Abdomen; CT slice

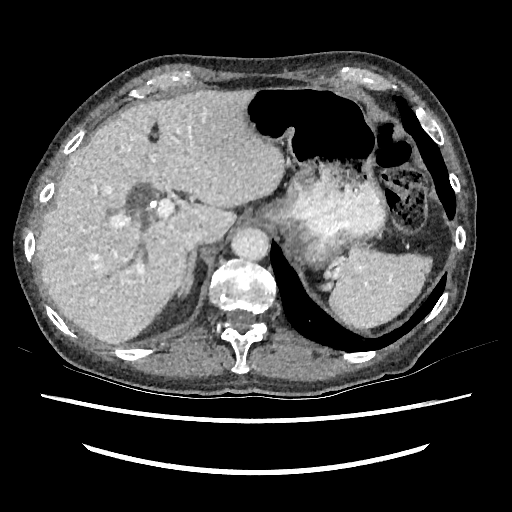
liver: <box>36,91,282,342</box>